CT slice; Field of view 400 mm wide, 2.50 mm slice spacing; Slice 27 of 85

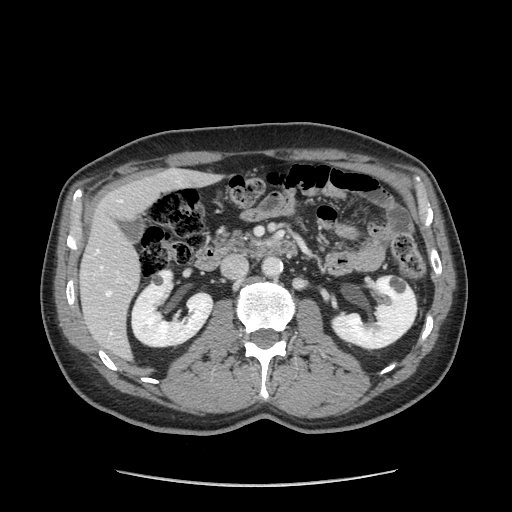 The pancreas is at [215, 230, 258, 256].